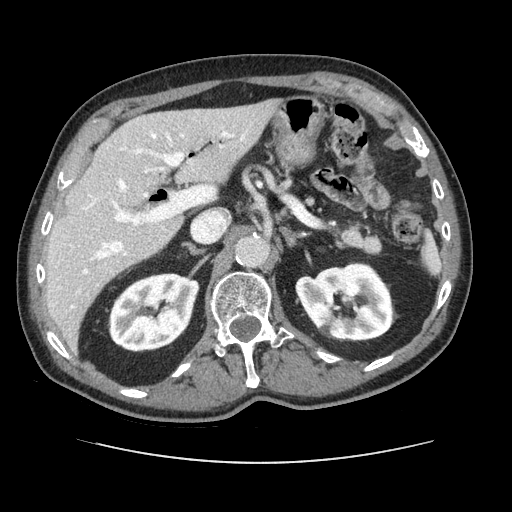
Computed tomography

The pancreas is at [338, 227, 380, 253].